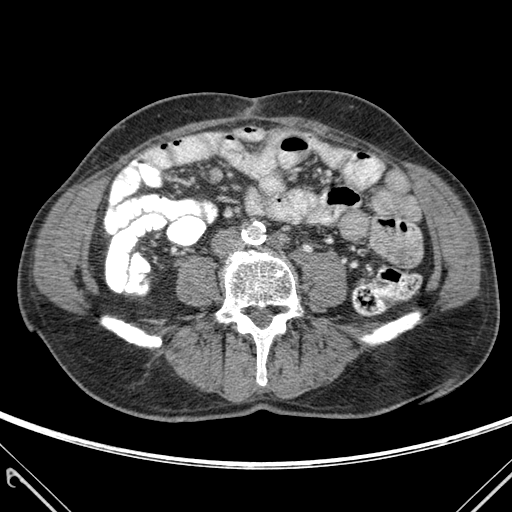 Image size 512x512. CT slice. Bone: bounding box (102,318,161,346), (216,251,299,385), (362,313,419,343).